CT scan slice. Slice index 365. 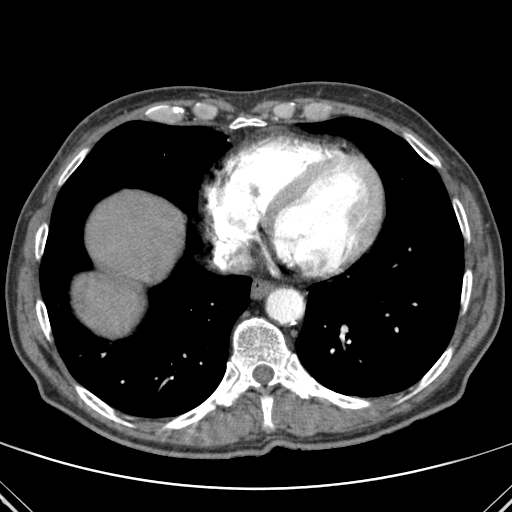 Bone: x1=407, y1=135, x2=440, y2=166; x1=260, y1=396, x2=273, y2=427; x1=35, y1=224, x2=47, y2=258; x1=59, y1=149, x2=87, y2=183; x1=453, y1=199, x2=469, y2=238; x1=76, y1=386, x2=131, y2=426; x1=230, y1=117, x2=264, y2=128; x1=147, y1=106, x2=162, y2=113; x1=415, y1=348, x2=452, y2=391; x1=164, y1=318, x2=369, y2=428; x1=461, y1=270, x2=472, y2=307; x1=36, y1=300, x2=50, y2=338.
Liver: x1=74, y1=191, x2=183, y2=336.
Lung: x1=295, y1=117, x2=463, y2=396; x1=40, y1=121, x2=251, y2=417.